FLAIR MR.
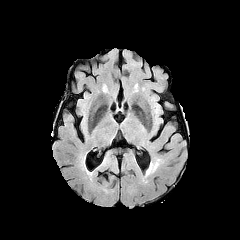
T1-weighted MR.
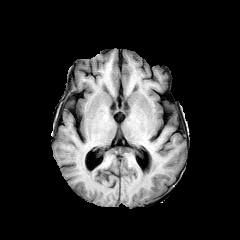
Post-contrast T1-weighted MRI.
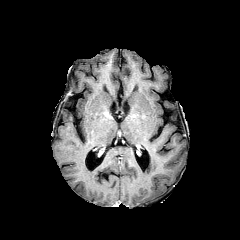
T2-weighted magnetic resonance.
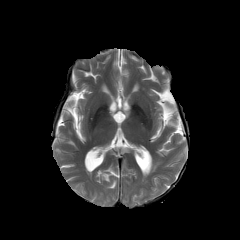
240x240 | Head
Findings:
* edema: region(146, 161, 159, 176)